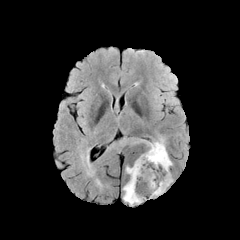
FLAIR MR image.
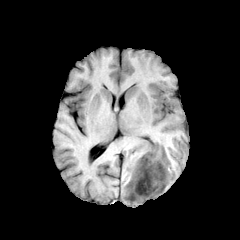
T1-weighted MRI.
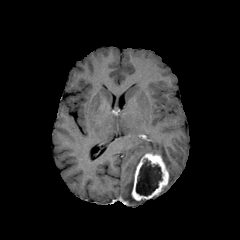
Same slice, post-contrast T1-weighted magnetic resonance.
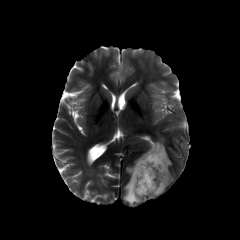
T2-weighted magnetic resonance.
240x240. Brain.
The enhancing tumor lies within (131,152,169,201). 2 edema regions are bounded by (123,156,143,204), (142,138,172,170). The non-enhancing tumor core is located at (136,161,161,195).